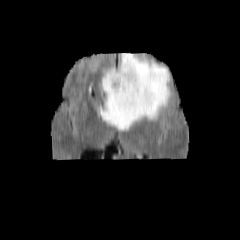
FLAIR MR.
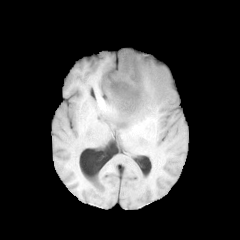
Same slice, T1-weighted MR.
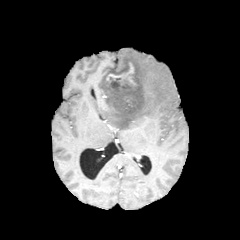
Same slice, post-contrast T1-weighted MR image.
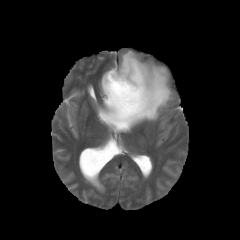
T2-weighted magnetic resonance.
{"enhancing_tumor": ["x1=106, y1=63, x2=133, y2=80"], "edema": ["x1=98, y1=51, x2=171, y2=131"], "non-enhancing_tumor_core": ["x1=103, y1=61, x2=145, y2=113"]}